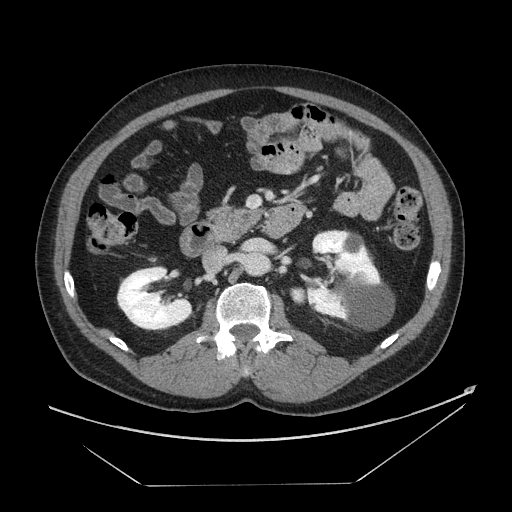 Computed tomography.
pancreas: bbox(208, 207, 261, 240)